FLAIR MR.
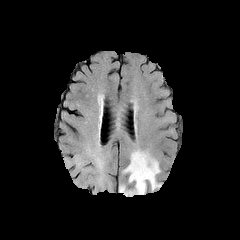
T1-weighted MR.
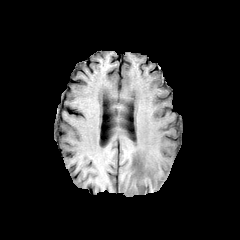
Post-contrast T1-weighted MR.
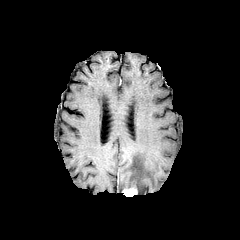
T2-weighted MRI.
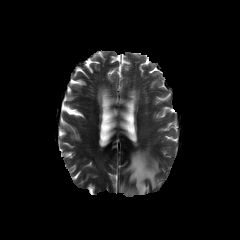
240x240
{"enhancing_tumor": ["122, 188, 137, 196"], "edema": ["124, 151, 161, 194"]}